Image size 240x240, Slice 53 of 155
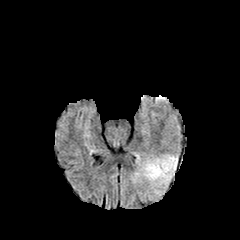
FLAIR MRI.
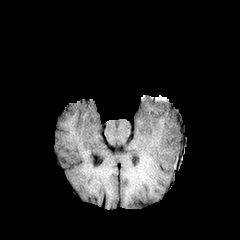
Same slice, T1-weighted MR image.
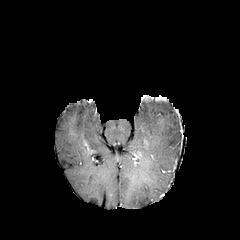
Post-contrast T1-weighted MR image.
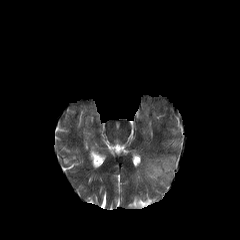
T2-weighted MR.
The edema is at (145, 154, 177, 182).